512x512. CT scan slice.

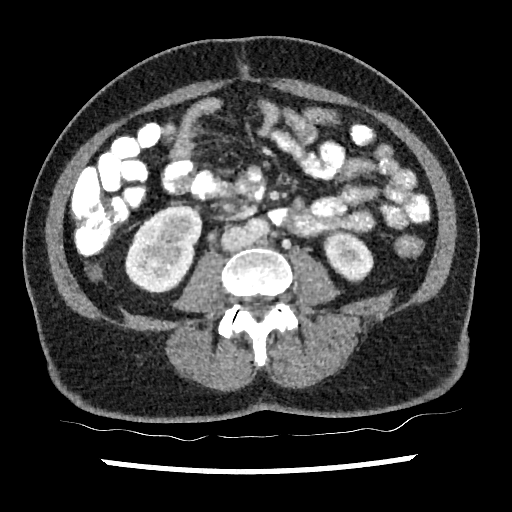 kidney:
  - [326,235,372,278]
  - [126,207,201,291]